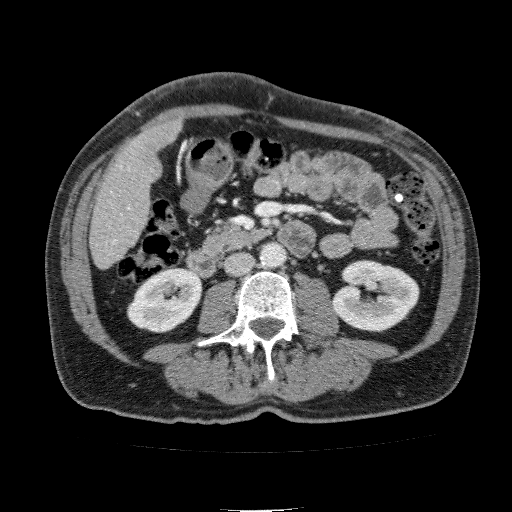
Computed tomography

The liver appears at 90:115:187:269. 2 kidney regions appear at 128:269:200:331, 333:261:418:330.